CT slice 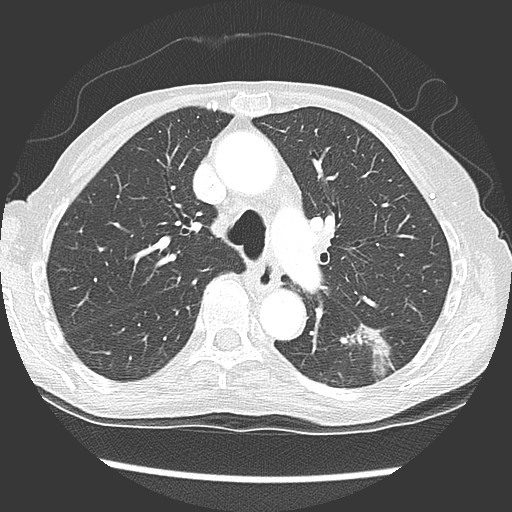
Lung tumor = box(340, 325, 392, 377).